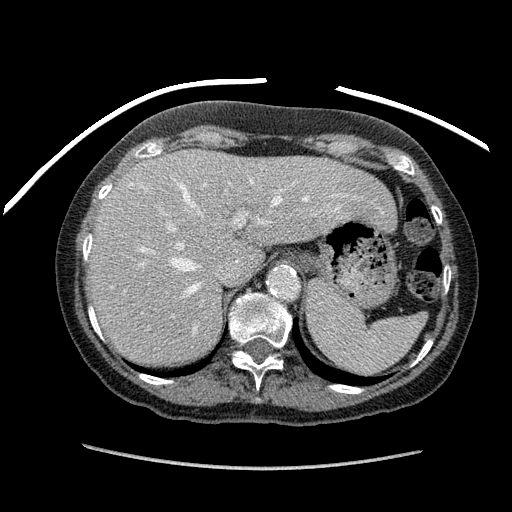

Computed tomography

The liver is located at x1=90, y1=150, x2=395, y2=365.